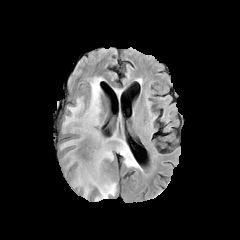
FLAIR MRI.
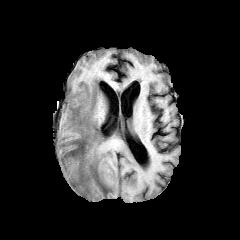
T1-weighted magnetic resonance.
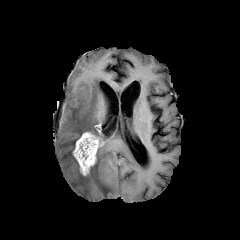
Post-contrast T1-weighted MR image.
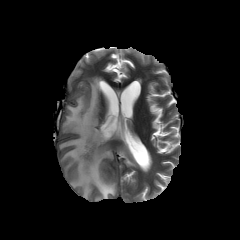
T2-weighted MR image of the same slice.
Image size 240x240. Brain.
2 non-enhancing tumor core regions are bounded by l=85, t=128, r=100, b=136; l=80, t=140, r=97, b=159. 5 edema regions appear at l=60, t=139, r=78, b=149; l=119, t=135, r=135, b=167; l=64, t=150, r=77, b=167; l=62, t=77, r=103, b=135; l=72, t=128, r=118, b=201. The enhancing tumor is at l=73, t=132, r=103, b=175.